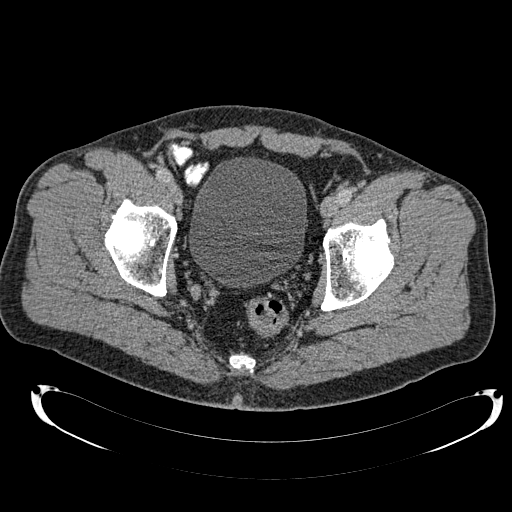
Image size 512x512; CT

Segmented structures:
• urinary bladder: 189, 157, 306, 287